Slice 160 of 588; CT slice; Image size 512x512

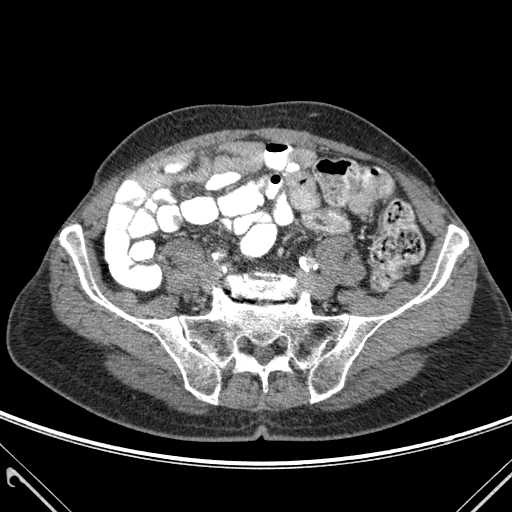 - bone: 59:225:468:404